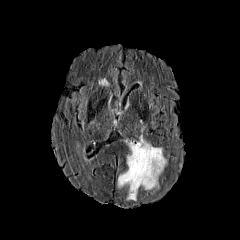
FLAIR magnetic resonance.
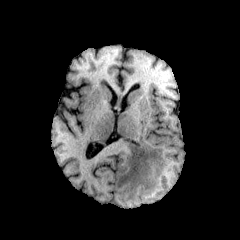
Same slice, T1-weighted MRI.
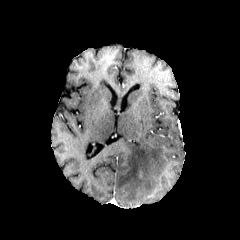
Post-contrast T1-weighted MRI.
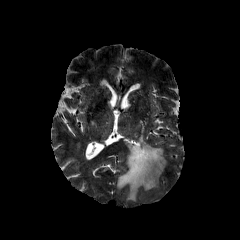
T2-weighted MR image.
Head
Findings:
- edema: (117, 126, 167, 201)